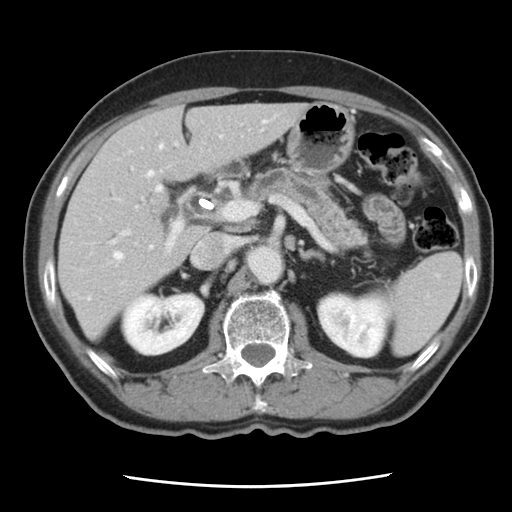
Computed tomography. 512x512. Abdomen. <segmentation>
  <pancreas>rect(249, 168, 367, 250)</pancreas>
  <pancreatic_tumor>rect(243, 219, 259, 224)</pancreatic_tumor>
</segmentation>